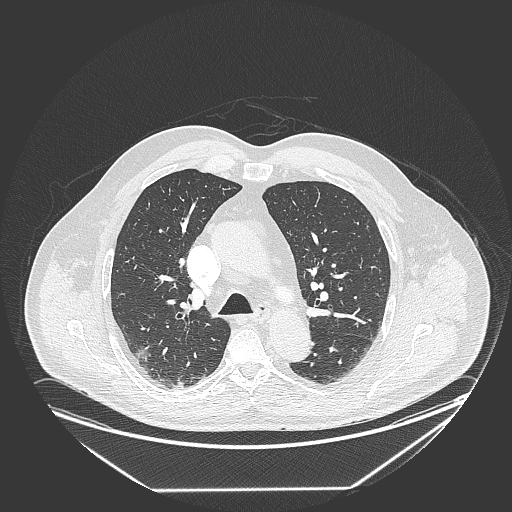

CT image. Chest. Image size 512x512.

The lung tumor appears at (left=135, top=345, right=151, bottom=362).